512x512 px | Image width 425 mm | CT image

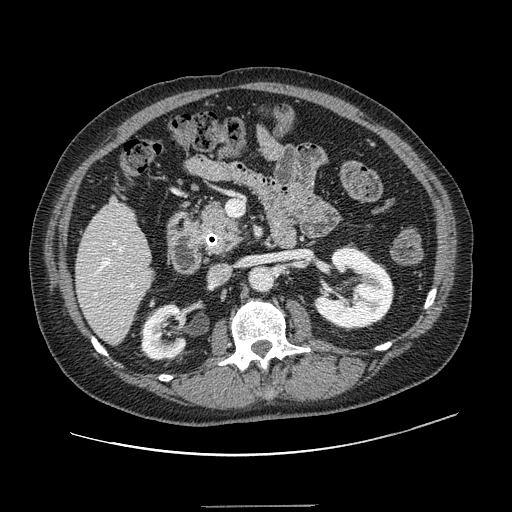
The pancreas lies within left=195, top=201, right=243, bottom=254.